Abdomen, CT, Image size 512x512

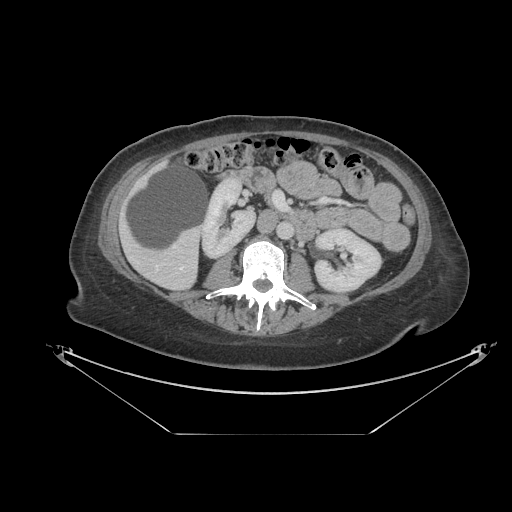
pancreas:
  - bbox(266, 194, 272, 204)